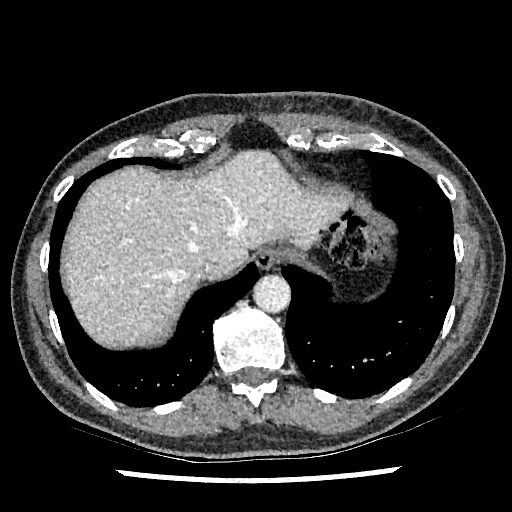 Liver | CT
The liver is bounded by {"x1": 64, "y1": 151, "x2": 348, "y2": 347}.